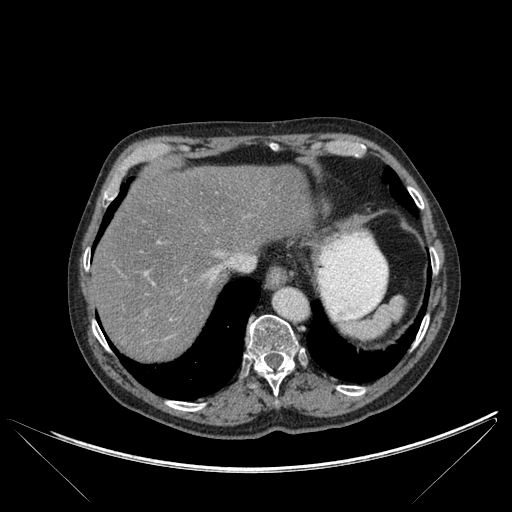 CT slice
bone: [92,321,108,349], [337,385,364,395], [166,401,203,411], [104,192,112,199], [408,187,423,208], [244,315,298,395], [414,316,428,345], [83,251,89,269], [431,249,438,271] | liver: [90,166,312,362] | lung: [110,278,259,399], [383,167,417,216], [307,268,430,382], [95,179,131,244]